Slice 109/155 | Brain | Field of view 240 mm wide, 1.00 mm slice spacing
FLAIR MRI.
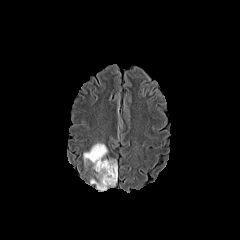
T1-weighted magnetic resonance.
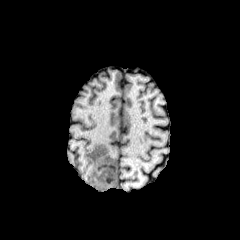
Post-contrast T1-weighted MR.
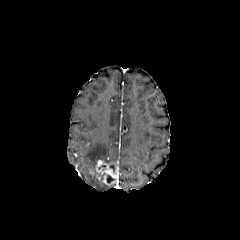
T2-weighted magnetic resonance.
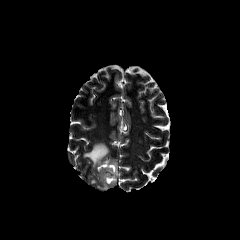
{"edema": ["91 176 107 188", "83 142 108 165"], "enhancing_tumor": ["95 159 117 185"], "non-enhancing_tumor_core": ["100 157 116 163", "106 174 115 183"]}